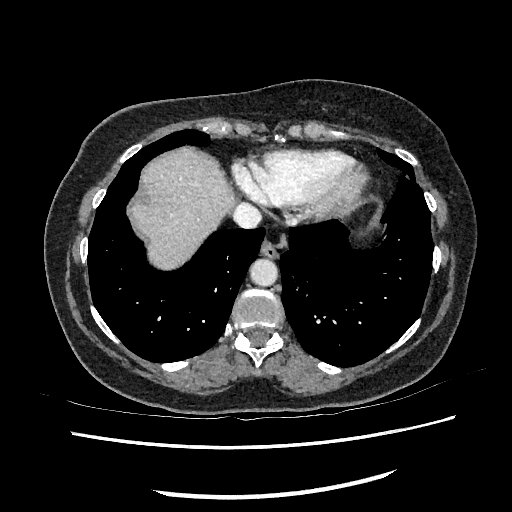
CT image.
The liver is at x1=134, y1=148, x2=230, y2=267.